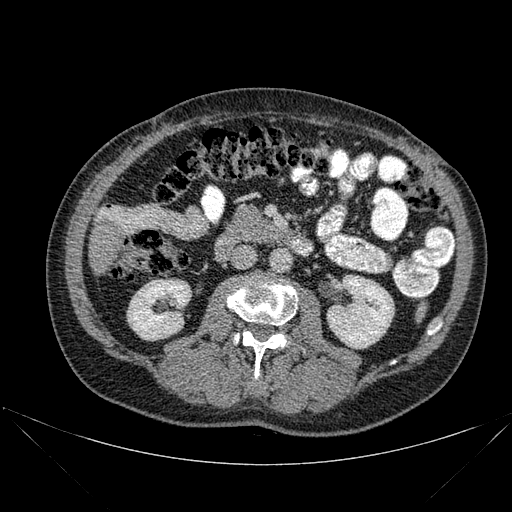

CT slice | 512x512 px

{"kidney": ["127, 280, 190, 340", "327, 275, 393, 348"], "bone": ["428, 325, 440, 334", "227, 280, 297, 325", "233, 330, 295, 387"], "liver": ["89, 218, 125, 274"]}